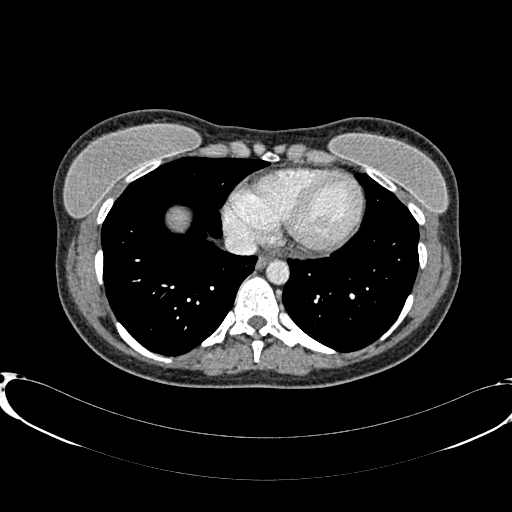

CT

Liver: box=[169, 207, 188, 231].